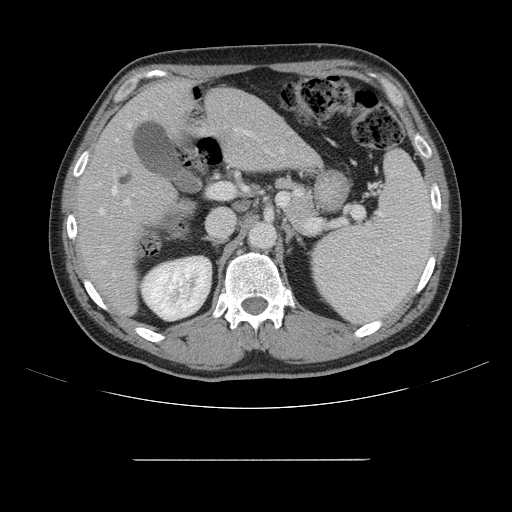
CT scan slice. Image size 512x512.
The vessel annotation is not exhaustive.
11 hepatic vessel regions appear at <bbox>102, 261, 104, 263</bbox>, <bbox>234, 129, 237, 130</bbox>, <bbox>244, 130, 251, 135</bbox>, <bbox>112, 186, 116, 194</bbox>, <bbox>96, 183, 100, 185</bbox>, <bbox>280, 148, 284, 152</bbox>, <bbox>128, 123, 131, 127</bbox>, <bbox>100, 209, 104, 214</bbox>, <bbox>265, 150, 269, 152</bbox>, <bbox>124, 200, 129, 203</bbox>, <bbox>270, 153, 273, 154</bbox>. The liver tumor is bounded by <bbox>117, 170, 133, 186</bbox>.